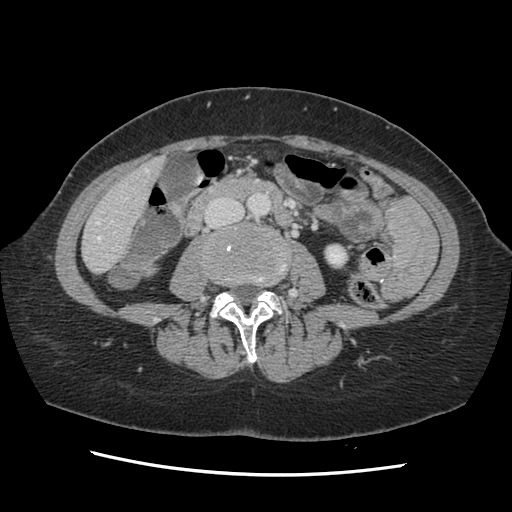

Liver; Image size 512x512; Computed tomography
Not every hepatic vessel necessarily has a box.
Hepatic vessel — region(145, 169, 148, 172); region(98, 236, 100, 239); region(97, 220, 98, 224).